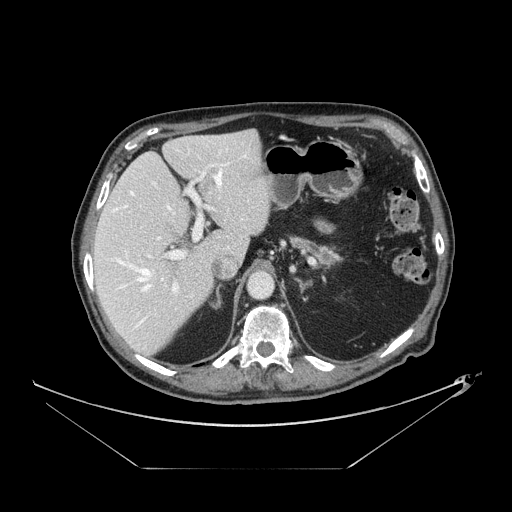

512x512 px, Computed tomography
{"pancreas": ["290:238:341:266"]}